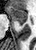
MR image
{"posterior_hippocampus": ["box(19, 23, 24, 25)"], "anterior_hippocampus": ["box(7, 6, 26, 22)"]}